Image size 33x47 | Magnetic resonance | Hippocampus

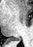
posterior_hippocampus:
  - left=14, top=38, right=20, bottom=40